MR image, Slice 29/39, Medial temporal lobe

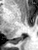
Posterior hippocampus = x1=12 y1=35 x2=23 y2=41.